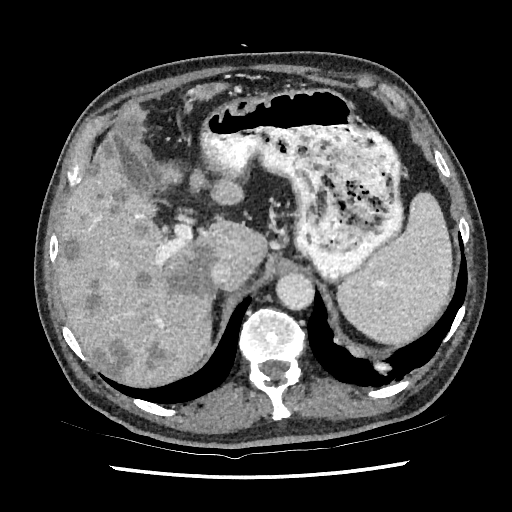
Liver. CT scan slice.
liver: (125, 141, 138, 149), (162, 167, 178, 180), (122, 103, 144, 120), (57, 146, 266, 386), (191, 170, 242, 204), (188, 82, 225, 100) | hepatic lesion: (61, 237, 79, 264), (114, 112, 141, 145), (146, 341, 166, 369), (85, 162, 99, 180), (133, 222, 149, 239), (101, 138, 115, 158), (83, 279, 103, 317), (165, 242, 218, 299), (93, 339, 133, 381), (134, 269, 153, 289), (199, 307, 210, 326), (109, 187, 129, 213), (178, 324, 189, 330)